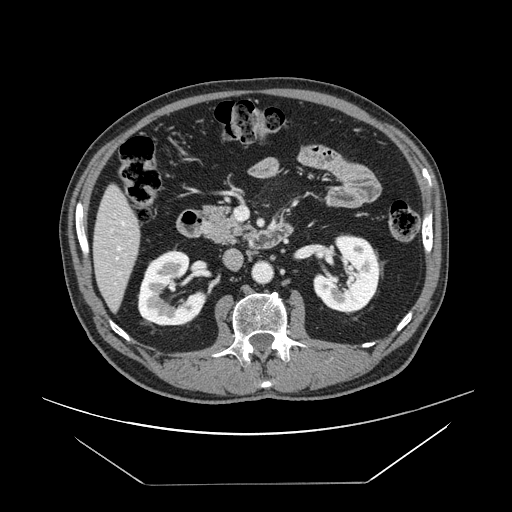

Computed tomography

Pancreas at (left=200, top=204, right=256, bottom=244).